512x512 | Slice 499/871 | CT scan slice

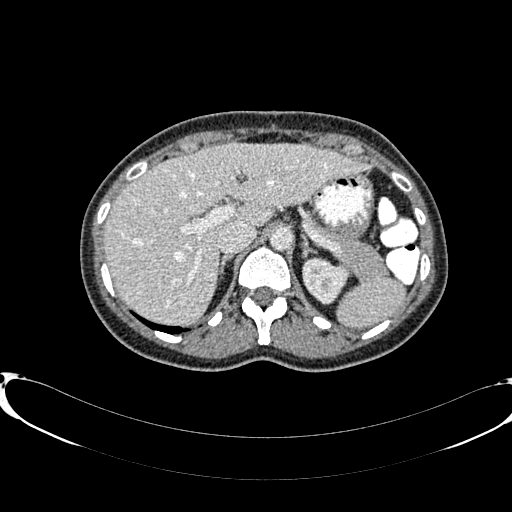 Liver: bounding box (103, 144, 371, 323).
Kidney: bounding box (304, 260, 344, 302).